Field of view 240 mm wide, 1.00 mm slice spacing. Head.
FLAIR MRI.
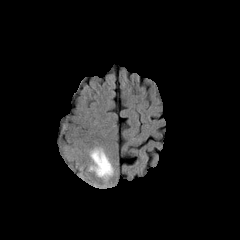
T1-weighted magnetic resonance.
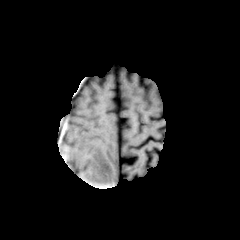
Post-contrast T1-weighted MRI.
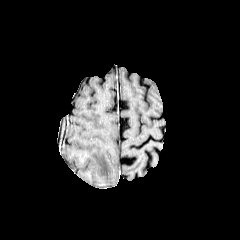
T2-weighted MRI.
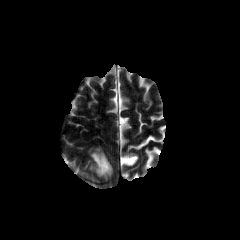
Segmented structures:
• edema: x1=90 y1=148 x2=112 y2=177